Liver, Slice 470 of 751, Field of view 328 mm wide, 0.80 mm slice spacing, Computed tomography

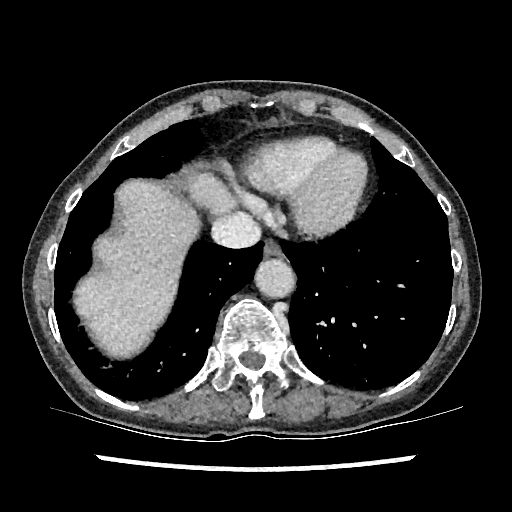

Liver: box(190, 173, 234, 214); box(74, 181, 196, 355).